240x240, Head
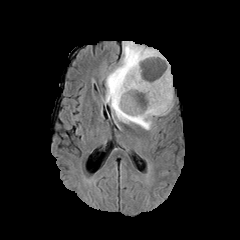
FLAIR MR image.
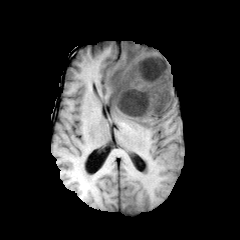
T1-weighted MR.
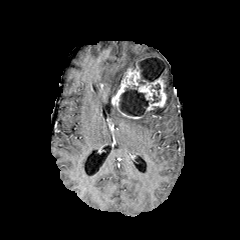
Post-contrast T1-weighted MRI of the same slice.
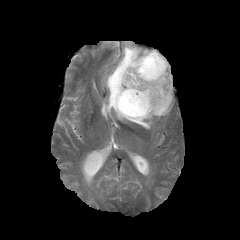
T2-weighted MRI.
Non-enhancing tumor core: x1=119 y1=86 x2=149 y2=116, x1=138 y1=58 x2=164 y2=80.
Enhancing tumor: x1=111 y1=57 x2=167 y2=120.
Edema: x1=101 y1=41 x2=173 y2=129.